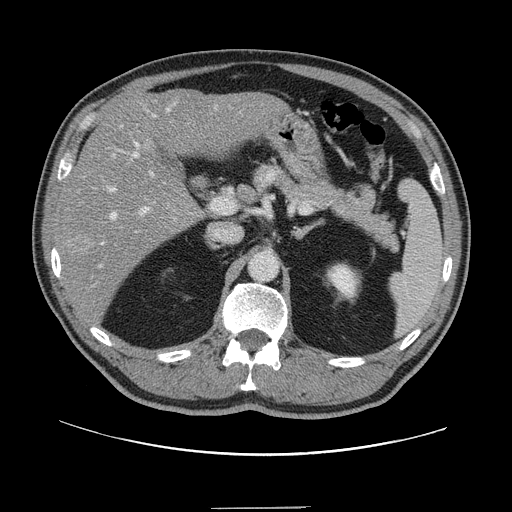 CT slice.

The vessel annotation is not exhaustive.
Hepatic vessel = x1=215 y1=107 x2=216 y2=108, x1=140 y1=208 x2=148 y2=214, x1=151 y1=172 x2=153 y2=175, x1=167 y1=105 x2=173 y2=111, x1=113 y1=151 x2=116 y2=156, x1=111 y1=213 x2=116 y2=218, x1=135 y1=142 x2=139 y2=147, x1=132 y1=152 x2=138 y2=157, x1=108 y1=187 x2=115 y2=191, x1=153 y1=115 x2=155 y2=116, x1=102 y1=243 x2=103 y2=244, x1=100 y1=265 x2=102 y2=267, x1=146 y1=109 x2=148 y2=111.
Liver tumor = x1=68 y1=236 x2=91 y2=254.